FLAIR MR image.
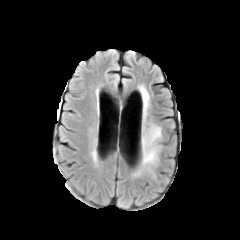
T1-weighted MRI.
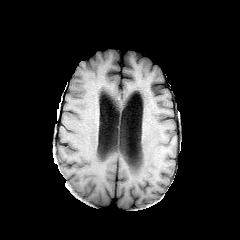
Post-contrast T1-weighted MRI.
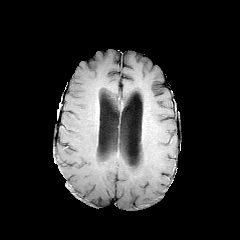
T2-weighted MR image.
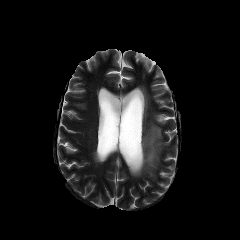
Brain
{
  "edema": [
    "[136,125,162,175]",
    "[142,87,149,124]"
  ]
}